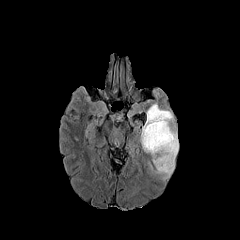
FLAIR magnetic resonance.
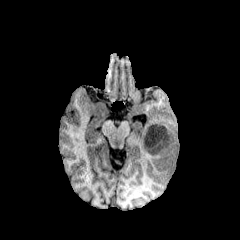
T1-weighted magnetic resonance.
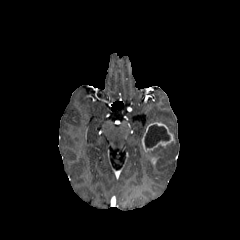
Post-contrast T1-weighted MR.
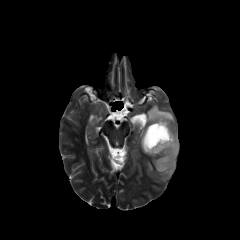
T2-weighted MR image.
Head.
{
  "edema": [
    "<bbox>137, 104, 178, 180</bbox>"
  ],
  "non-enhancing_tumor_core": [
    "<bbox>144, 125, 169, 148</bbox>"
  ],
  "enhancing_tumor": [
    "<bbox>141, 121, 174, 155</bbox>"
  ]
}